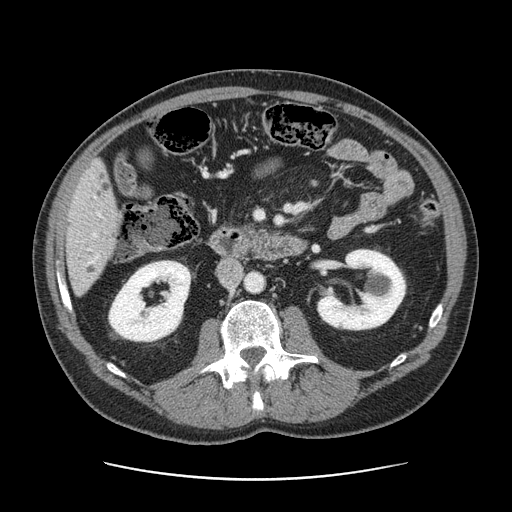
512x512; Computed tomography; Abdomen
{
  "pancreas": [
    "bbox=[245, 223, 257, 235]"
  ]
}